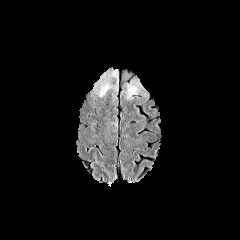
FLAIR MR.
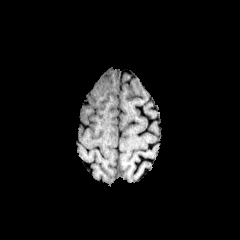
Same slice, T1-weighted MR.
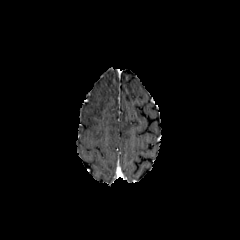
Post-contrast T1-weighted MR image.
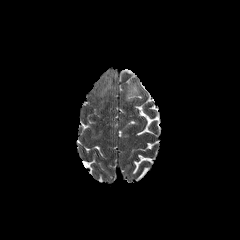
T2-weighted MRI of the same slice.
Image size 240x240, Brain
The edema is bounded by left=99, top=82, right=111, bottom=96.